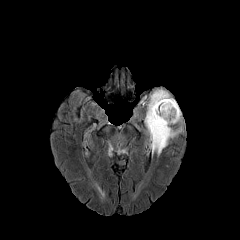
FLAIR magnetic resonance.
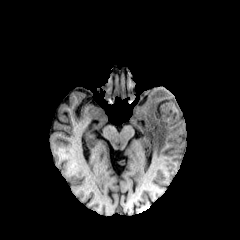
Same slice, T1-weighted MRI.
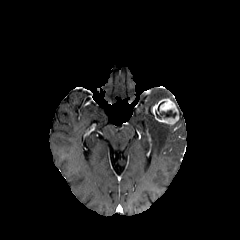
Post-contrast T1-weighted MRI of the same slice.
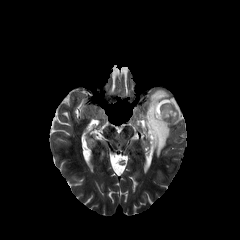
T2-weighted MRI of the same slice.
240x240 px, Head
The non-enhancing tumor core is located at (159, 110, 176, 117). The edema appears at (144, 89, 181, 157). The enhancing tumor appears at (151, 99, 180, 125).